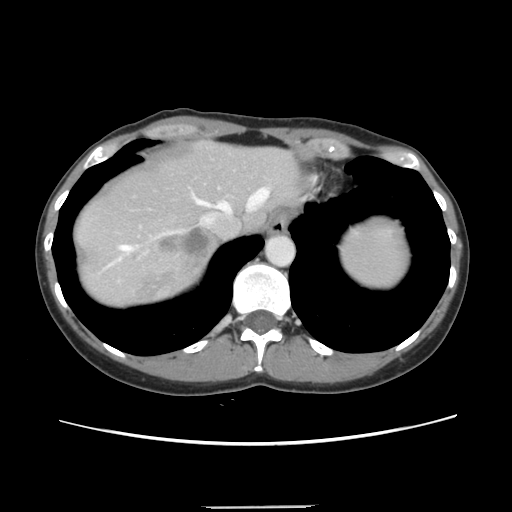

512x512 px | CT scan slice
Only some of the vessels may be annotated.
hepatic_vessel:
  - [x1=119, y1=246, x2=131, y2=254]
  - [x1=188, y1=186, x2=230, y2=212]
  - [x1=178, y1=230, x2=181, y2=230]
  - [x1=114, y1=258, x2=119, y2=262]
  - [x1=246, y1=188, x2=267, y2=209]
  - [x1=147, y1=208, x2=150, y2=210]
  - [x1=108, y1=262, x2=112, y2=266]
  - [x1=200, y1=216, x2=205, y2=223]
liver_tumor:
  - [x1=185, y1=229, x2=210, y2=253]
  - [x1=160, y1=238, x2=177, y2=248]